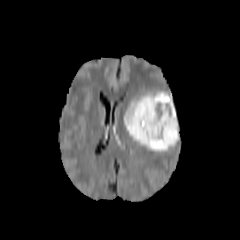
FLAIR MR.
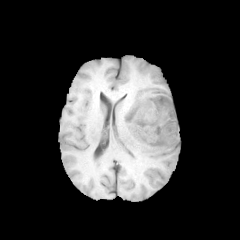
T1-weighted MR image of the same slice.
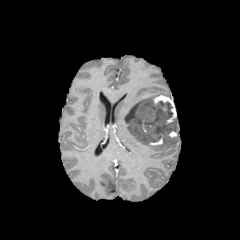
Post-contrast T1-weighted magnetic resonance.
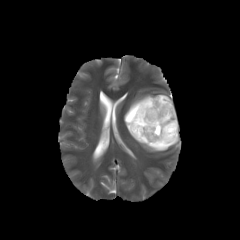
Same slice, T2-weighted MRI.
240x240
<segmentation>
  <edema>bbox(126, 88, 172, 115); bbox(145, 147, 167, 151)</edema>
  <enhancing_tumor>bbox(153, 94, 176, 124); bbox(168, 128, 179, 138); bbox(150, 136, 163, 145)</enhancing_tumor>
  <non-enhancing_tumor_core>bbox(125, 98, 178, 148)</non-enhancing_tumor_core>
</segmentation>